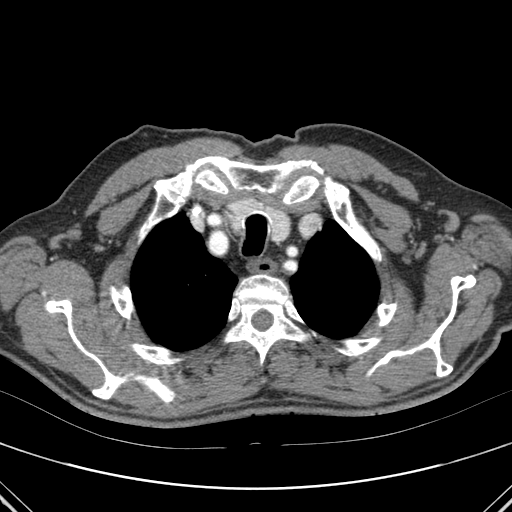

CT; 512x512

Bone at (x1=283, y1=175, x2=319, y2=203), (x1=110, y1=286, x2=133, y2=318), (x1=131, y1=344, x2=178, y2=364), (x1=224, y1=274, x2=308, y2=363), (x1=324, y1=176, x2=380, y2=260), (x1=143, y1=377, x2=174, y2=402), (x1=338, y1=337, x2=380, y2=355), (x1=368, y1=275, x2=475, y2=376), (x1=45, y1=299, x2=125, y2=399), (x1=377, y1=303, x2=396, y2=326), (x1=140, y1=156, x2=323, y2=239), (x1=195, y1=169, x2=228, y2=193).
Lung at (x1=290, y1=220, x2=379, y2=338), (x1=131, y1=212, x2=237, y2=350).